Slice index 92 | Head | Image size 240x240
FLAIR MR.
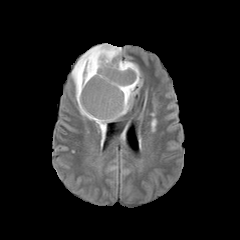
T1-weighted MR.
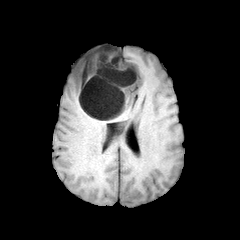
Post-contrast T1-weighted magnetic resonance.
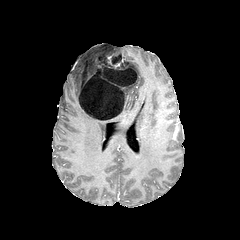
T2-weighted magnetic resonance.
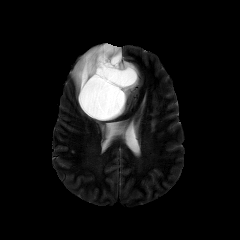
<segmentation>
  <non-enhancing_tumor_core>region(78, 45, 137, 120)</non-enhancing_tumor_core>
  <edema>region(122, 58, 141, 114); region(71, 43, 121, 141)</edema>
</segmentation>